CT image, 512x512, Liver, Field of view 450x450 mm

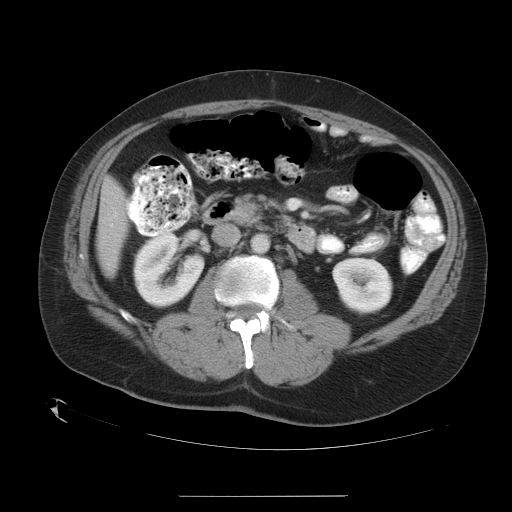 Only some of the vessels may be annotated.
Findings:
- hepatic vessel: (x1=127, y1=203, x2=129, y2=208)